CT slice; Slice 55 of 77 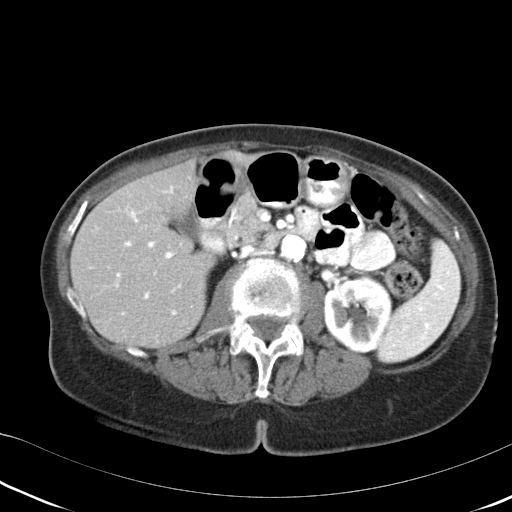
{
  "pancreas": [
    "[226, 193, 287, 250]"
  ]
}